Field of view 240x240 mm. Image size 240x240. Brain.
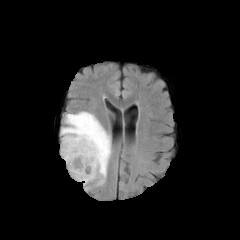
FLAIR magnetic resonance.
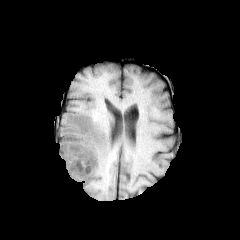
Same slice, T1-weighted MR.
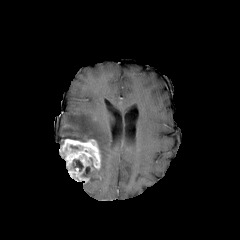
Post-contrast T1-weighted MRI.
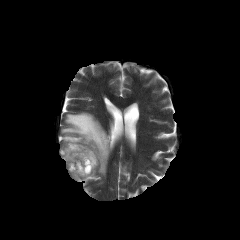
Same slice, T2-weighted MR image.
The edema is bounded by x1=61 y1=112 x2=110 y2=181. The enhancing tumor appears at x1=60 y1=139 x2=101 y2=183.